Slice 24/98. 512x512 px. Abdomen. Field of view 399 mm wide, 2.50 mm slice spacing. CT. 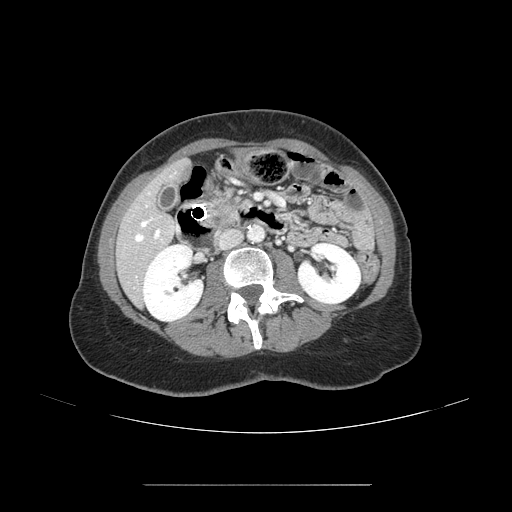

Pancreas: <box>213,192,242,228</box>.